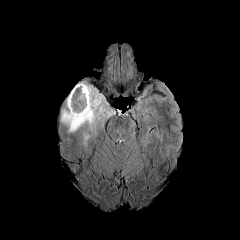
FLAIR magnetic resonance.
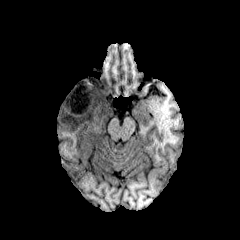
T1-weighted MR of the same slice.
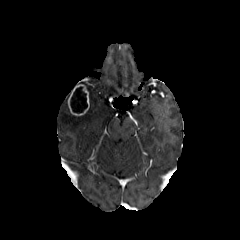
Post-contrast T1-weighted MRI.
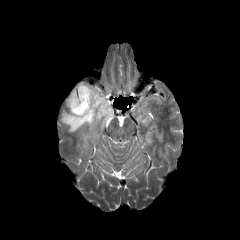
T2-weighted MRI.
240x240 px.
{"enhancing_tumor": ["67:84:89:116"], "non-enhancing_tumor_core": ["69:87:87:112"], "edema": ["83:134:90:149", "60:85:115:133"]}